Field of view 240x240 mm
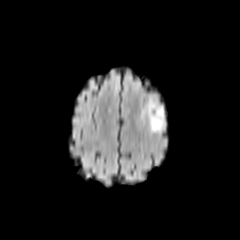
FLAIR MR image.
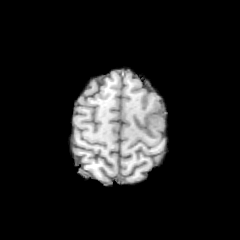
T1-weighted magnetic resonance.
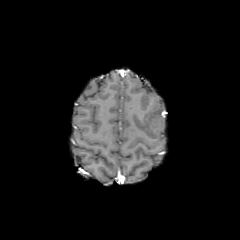
Post-contrast T1-weighted magnetic resonance.
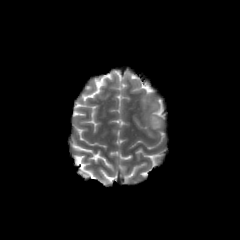
T2-weighted MRI.
The edema is at x1=142 y1=95 x2=167 y2=132.